Slice 42/154, Liver, 512x512 px, Computed tomography, Field of view 411 mm wide, 1.50 mm slice spacing
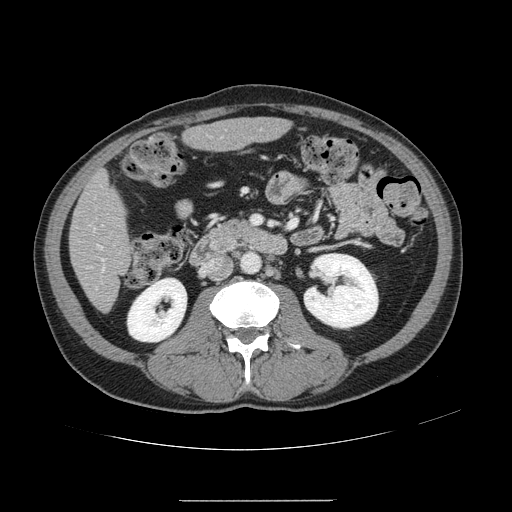

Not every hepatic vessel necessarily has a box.
4 hepatic vessel regions are located at rect(101, 259, 104, 261); rect(97, 245, 102, 248); rect(102, 267, 104, 271); rect(94, 227, 94, 230).